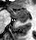

MRI.
Anterior hippocampus at 8 8 28 18.
Posterior hippocampus at 16 19 26 22.